Head
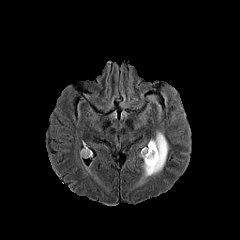
FLAIR magnetic resonance.
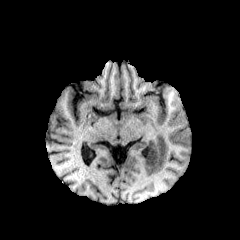
T1-weighted MRI.
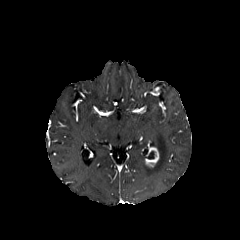
Post-contrast T1-weighted MRI.
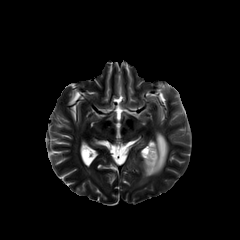
Same slice, T2-weighted MRI.
Non-enhancing tumor core at x1=145 y1=150 x2=156 y2=159.
Edema at x1=144 y1=132 x2=168 y2=176.
Enhancing tumor at x1=146 y1=147 x2=158 y2=163.